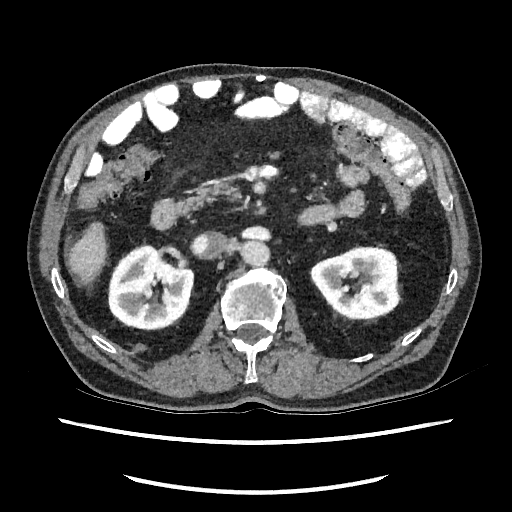 CT | 512x512

liver:
  - left=69, top=223, right=105, bottom=283
kidney:
  - left=108, top=245, right=193, bottom=329
  - left=310, top=247, right=400, bottom=319